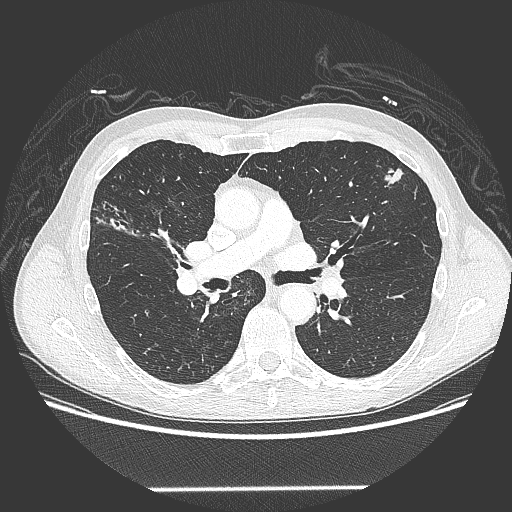
Computed tomography.

{"lung_tumor": ["x1=384 y1=167 x2=404 y2=188"]}